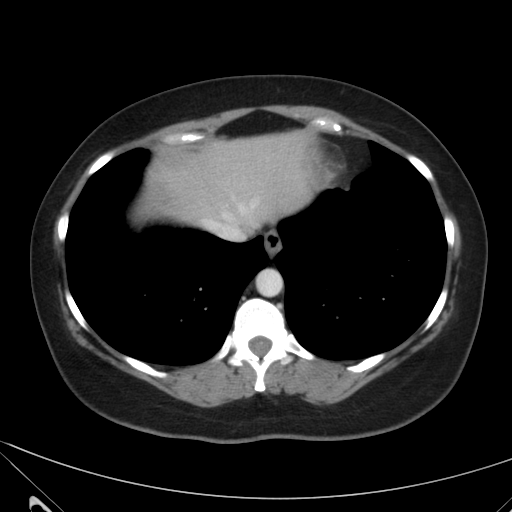 CT. Liver. 512x512 px.

The liver appears at (150, 131, 314, 234).